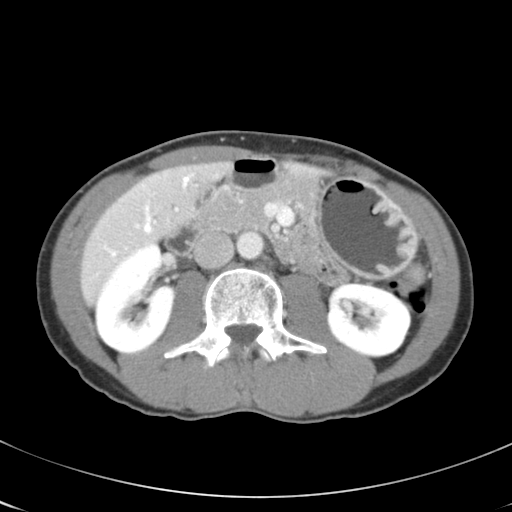
Liver | CT image | 512x512 px
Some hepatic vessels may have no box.
Hepatic vessel — box(145, 206, 150, 231); box(107, 248, 116, 255); box(183, 177, 188, 185).